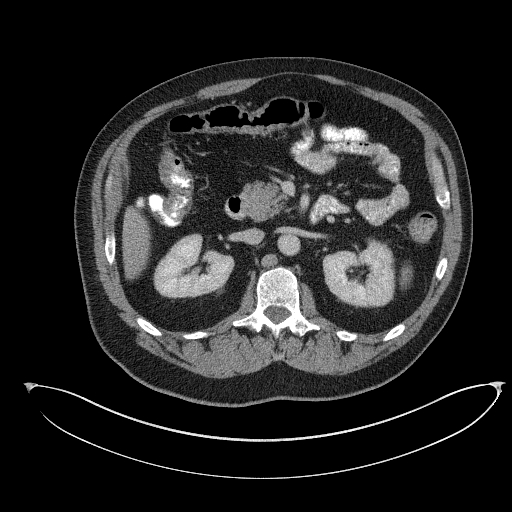
CT | Image size 512x512
The pancreas is bounded by {"x1": 242, "y1": 180, "x2": 284, "y2": 221}.